Abdomen | Image size 512x512 | Computed tomography
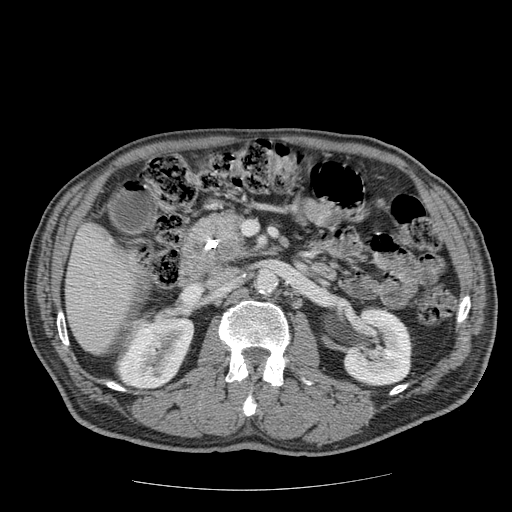
pancreas: l=191, t=260, r=208, b=267; l=201, t=207, r=251, b=267 | pancreatic tumor: l=182, t=214, r=244, b=268